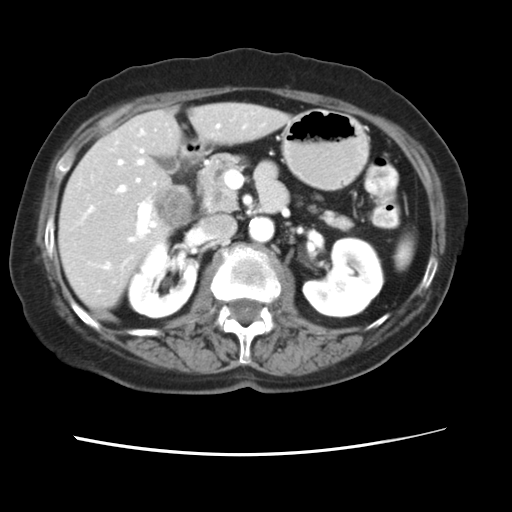

Computed tomography, Liver
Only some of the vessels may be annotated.
The liver tumor lies within 156:189:188:225. 14 hepatic vessel regions are bounded by 102:262:110:269, 216:125:219:127, 243:126:244:128, 122:257:131:266, 118:160:122:164, 129:199:156:242, 81:206:93:224, 138:159:143:164, 136:179:139:181, 98:291:100:292, 140:149:142:152, 139:130:144:135, 153:183:154:184, 117:186:125:192.